FLAIR MR image.
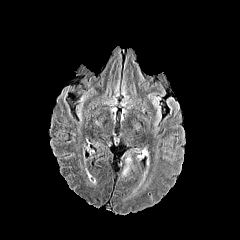
T1-weighted magnetic resonance.
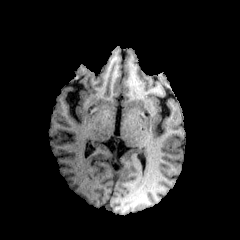
Post-contrast T1-weighted MRI.
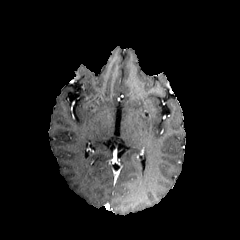
T2-weighted magnetic resonance.
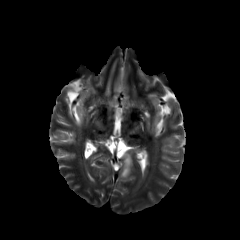
Head
The edema is located at l=122, t=157, r=132, b=175.